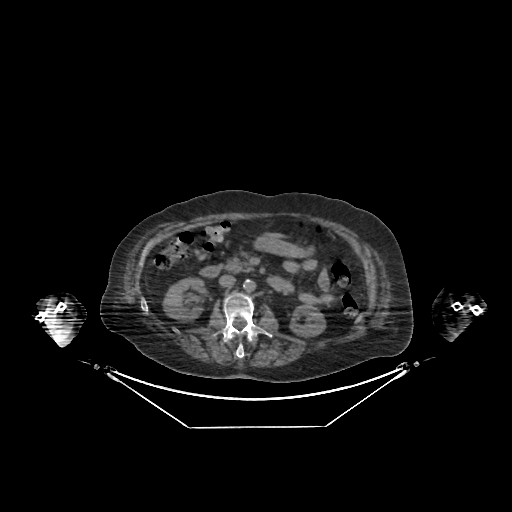

CT scan slice | 512x512 | Liver
2 kidney regions are bounded by left=289, top=304, right=325, bottom=337; left=163, top=277, right=206, bottom=322. The liver is bounded by left=257, top=235, right=287, bottom=245.